Field of view 460x460 mm; Slice index 59; Computed tomography
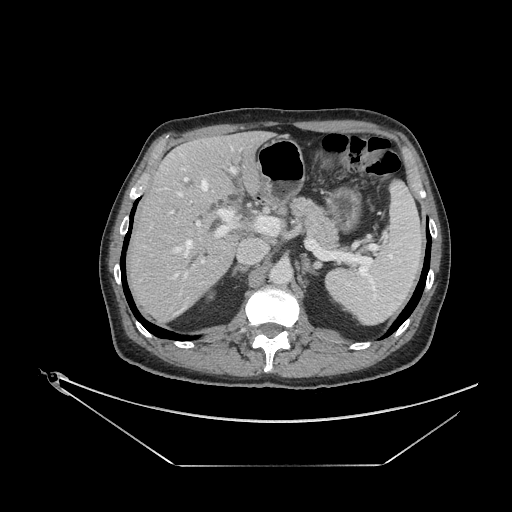 Annotated regions:
* pancreas: (291, 198, 349, 252)